FLAIR MR image.
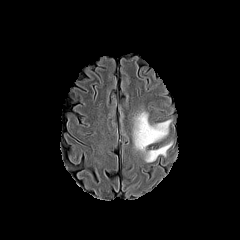
T1-weighted MRI.
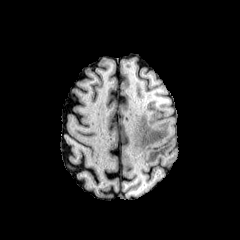
Post-contrast T1-weighted magnetic resonance.
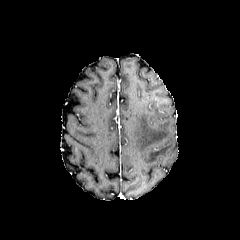
T2-weighted MR.
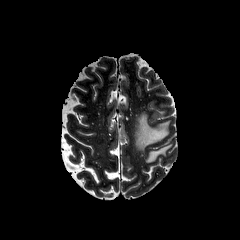
240x240 px
Edema at 145, 143, 171, 162; 133, 112, 171, 152.